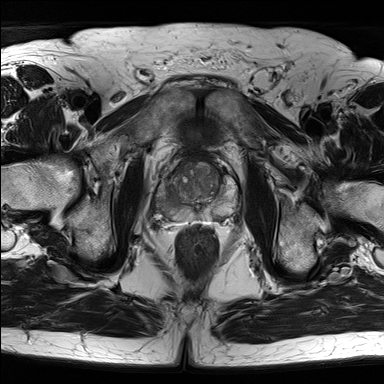
T2-weighted MR.
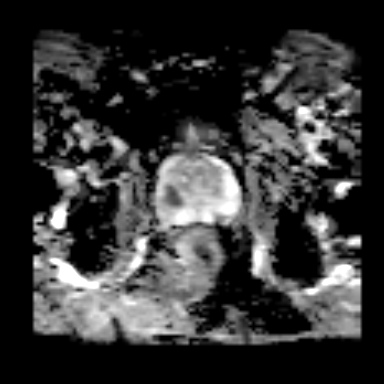
ADC MRI.
384x384 px
The prostate transition zone is located at (x1=163, y1=159, x2=223, y2=209). The prostate peripheral zone is located at (x1=158, y1=172, x2=239, y2=220).